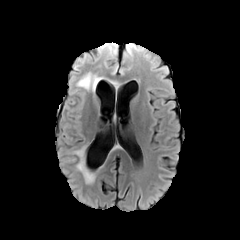
FLAIR MR.
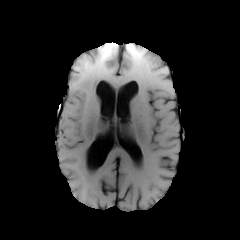
T1-weighted MR of the same slice.
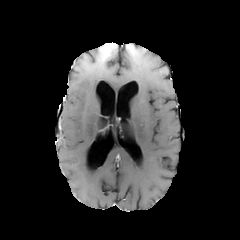
Post-contrast T1-weighted MR image of the same slice.
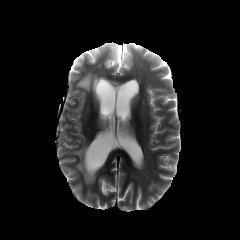
Same slice, T2-weighted MRI.
Brain
The non-enhancing tumor core lies within rect(96, 45, 115, 61). 5 edema regions appear at rect(77, 72, 103, 92); rect(84, 54, 103, 61); rect(104, 52, 118, 73); rect(120, 46, 133, 71); rect(76, 148, 95, 183).